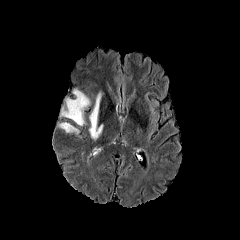
FLAIR MR.
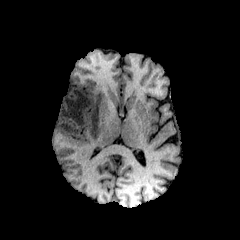
T1-weighted magnetic resonance.
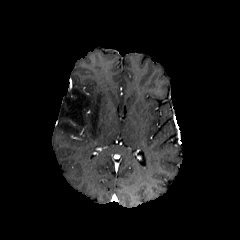
Same slice, post-contrast T1-weighted MRI.
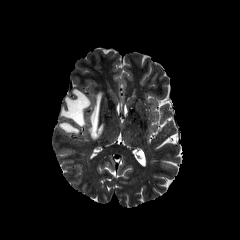
T2-weighted magnetic resonance.
Annotated regions:
* edema: rect(59, 122, 78, 133); rect(89, 93, 103, 140); rect(61, 89, 90, 126)